FLAIR MR.
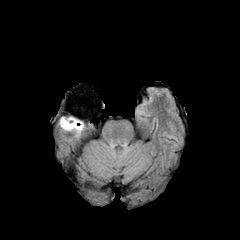
T1-weighted MR image.
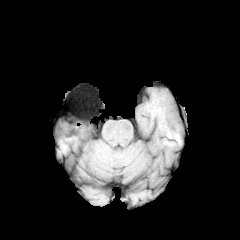
Post-contrast T1-weighted magnetic resonance.
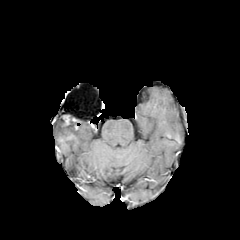
T2-weighted magnetic resonance.
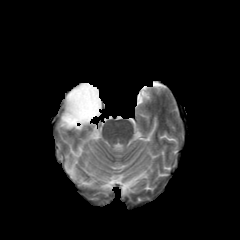
Image size 240x240
Findings:
- edema: (left=58, top=120, right=83, bottom=135)
- non-enhancing tumor core: (left=66, top=116, right=81, bottom=128)